Abdomen; Field of view 387 mm wide, 0.80 mm slice spacing; CT slice; Slice index 347
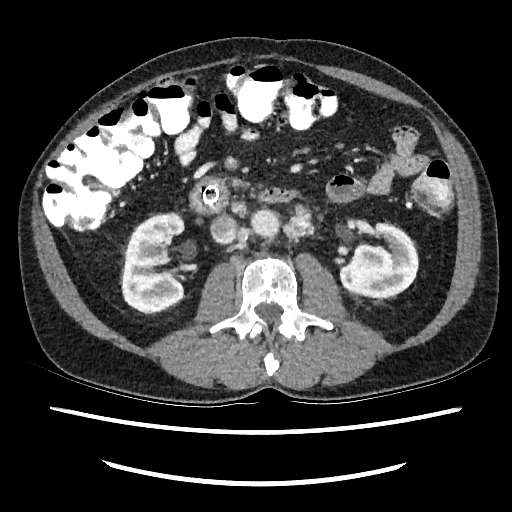

2 kidney regions are bounded by [x1=340, y1=224, x2=417, y2=297], [x1=122, y1=215, x2=184, y2=312].